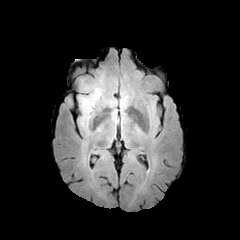
FLAIR MRI.
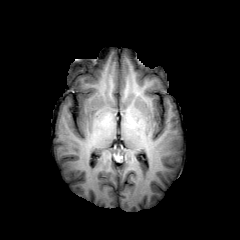
Same slice, T1-weighted MR.
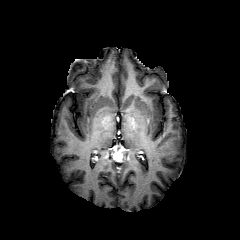
Same slice, post-contrast T1-weighted MR image.
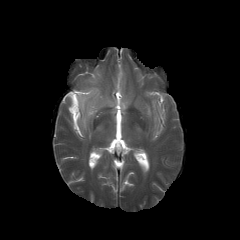
Same slice, T2-weighted MRI.
Brain.
{
  "edema": [
    "bbox=[78, 86, 102, 126]",
    "bbox=[109, 90, 133, 124]"
  ]
}